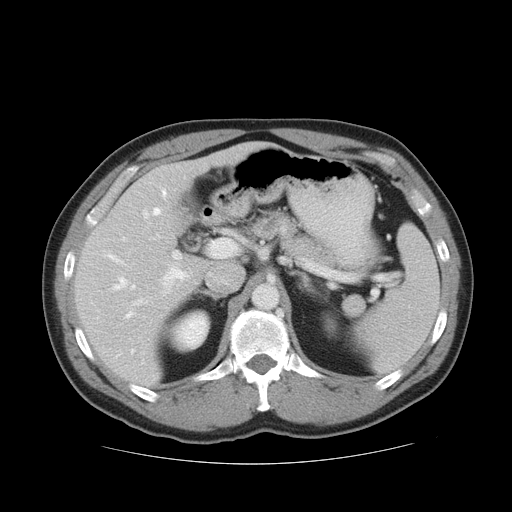
Abdomen, CT image
Annotated regions:
* pancreas: rect(251, 211, 334, 267)